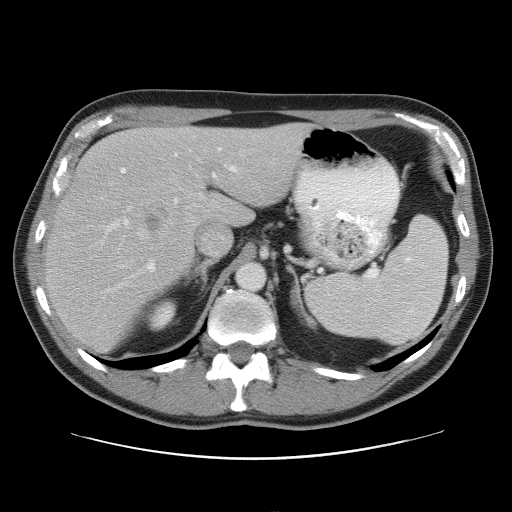

Computed tomography. Liver.
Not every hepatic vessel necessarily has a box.
hepatic_vessel:
  - [101,197,103,199]
  - [138,229,145,238]
  - [147,261,153,271]
  - [224,164,252,175]
  - [186,192,227,215]
  - [173,197,178,205]
  - [189,166,198,178]
  - [120,168,124,172]
  - [97,218,128,245]
  - [127,206,131,210]
  - [132,270,140,276]
  - [213,174,215,177]
  - [169,221,172,224]
  - [217,147,220,150]
liver_tumor:
  - [145,210,167,232]